Head, Field of view 240x240 mm
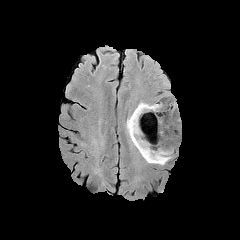
FLAIR magnetic resonance.
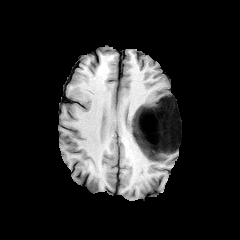
T1-weighted MRI of the same slice.
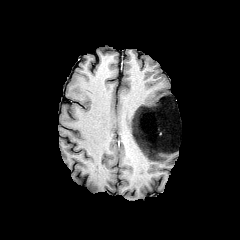
Post-contrast T1-weighted MRI.
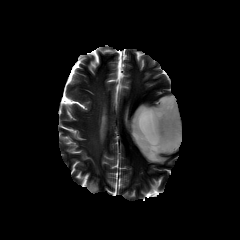
Same slice, T2-weighted MR.
edema:
  - x1=171, y1=102, x2=179, y2=130
  - x1=138, y1=110, x2=154, y2=147
  - x1=126, y1=98, x2=175, y2=164
non-enhancing_tumor_core:
  - x1=132, y1=102, x2=179, y2=159